Pelvis | Slice index 87 | Computed tomography | Field of view 496x496 mm

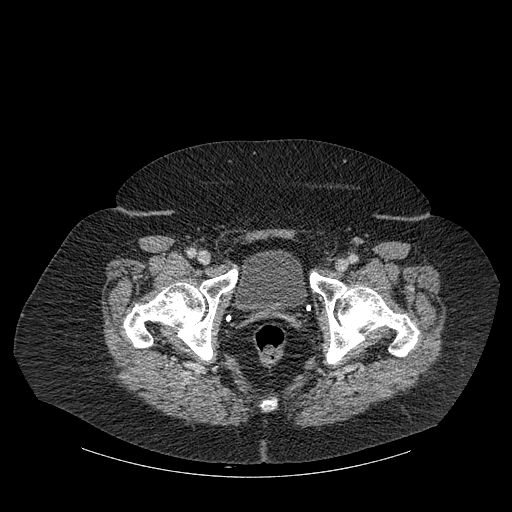

Annotated regions:
* urinary bladder: (233,249,307,321)
* bone: (310,272,419,363), (261,399,276,408), (124,269,237,360)